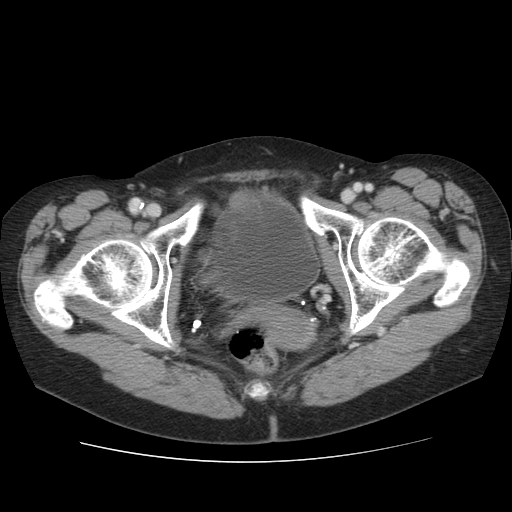

CT image | Image size 512x512
bone:
  - x1=31, y1=202, x2=203, y2=347
  - x1=249, y1=388, x2=267, y2=398
  - x1=300, y1=196, x2=474, y2=333